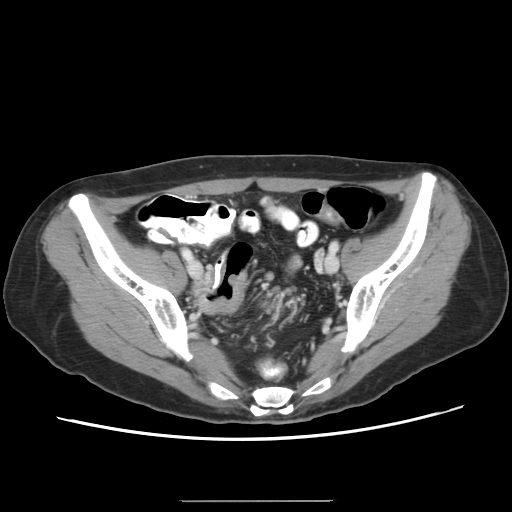 Image size 512x512. CT slice.

{
  "colon_tumor": [
    "x1=197 y1=270 x2=246 y2=315",
    "x1=220 y1=261 x2=225 y2=284"
  ]
}